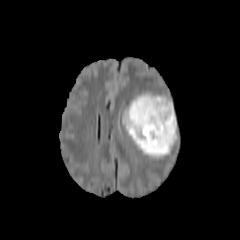
FLAIR magnetic resonance.
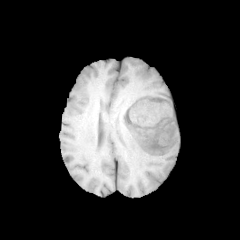
Same slice, T1-weighted MRI.
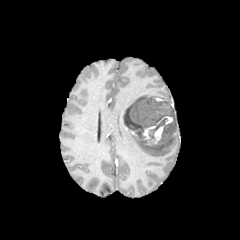
Post-contrast T1-weighted magnetic resonance of the same slice.
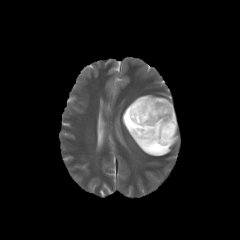
T2-weighted MR.
non-enhancing_tumor_core:
  - [x1=152, y1=118, x2=166, y2=130]
  - [x1=124, y1=97, x2=177, y2=145]
enhancing_tumor:
  - [x1=141, y1=115, x2=172, y2=145]
edema:
  - [x1=123, y1=94, x2=177, y2=157]